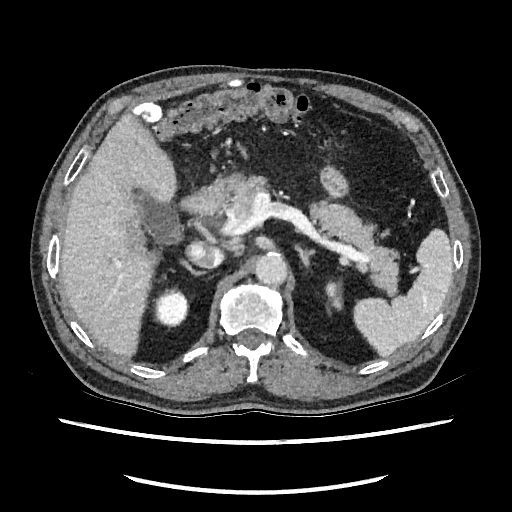

512x512; Computed tomography
Findings:
* liver: 64 115 174 354
* focal liver lesion: 128 226 153 265
* kidney: 326 282 339 304, 155 289 188 326